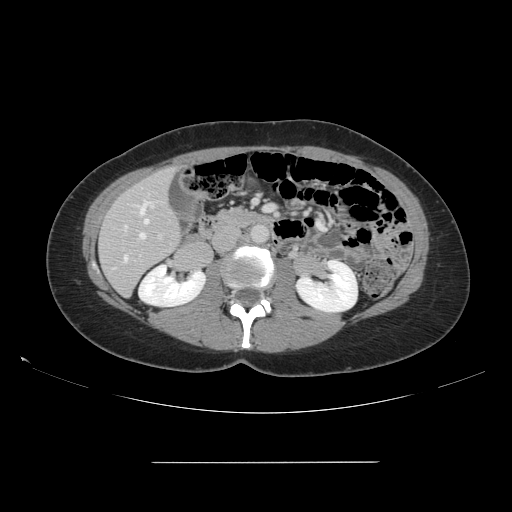
Liver | 512x512 px | CT

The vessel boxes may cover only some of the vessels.
7 hepatic vessel regions appear at 139:233:145:239, 138:200:155:215, 144:219:148:224, 159:235:160:237, 113:268:114:269, 123:225:127:231, 124:255:128:261.